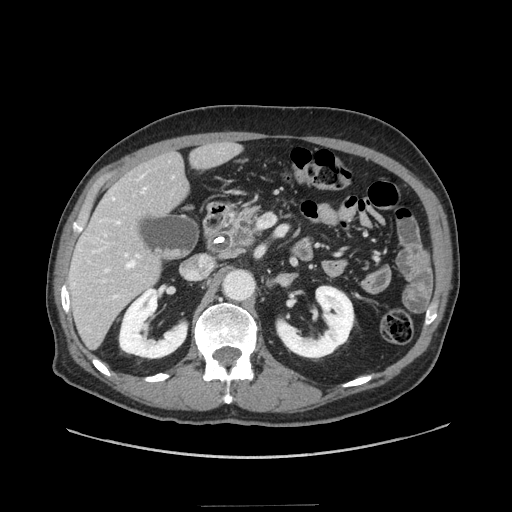 Abdomen; Computed tomography; 512x512
pancreas: x1=226 y1=209 x2=257 y2=246 | pancreatic tumor: x1=234 y1=229 x2=248 y2=243